FLAIR magnetic resonance.
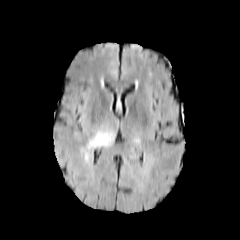
T1-weighted magnetic resonance.
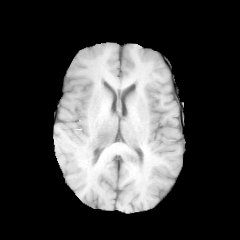
Post-contrast T1-weighted MRI.
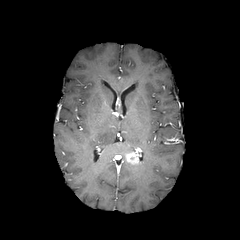
T2-weighted MR.
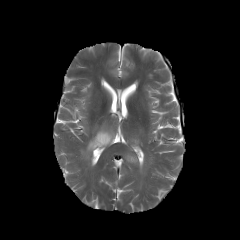
The enhancing tumor is at [125,152,139,165]. The edema appears at [83,130,113,157].